FLAIR MR.
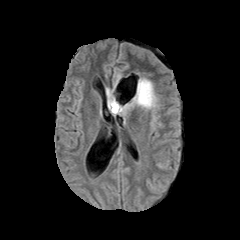
T1-weighted MRI.
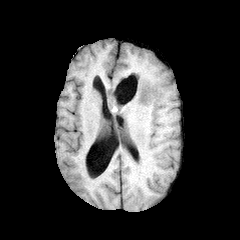
Post-contrast T1-weighted MR image.
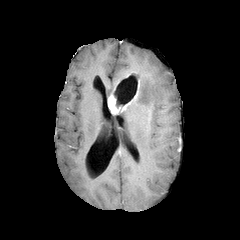
T2-weighted magnetic resonance.
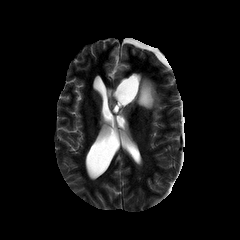
Brain
{
  "edema": [
    "region(113, 74, 159, 115)"
  ],
  "enhancing_tumor": [
    "region(108, 94, 127, 113)"
  ]
}